Head, 240x240 px
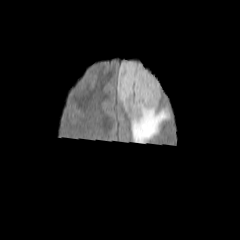
FLAIR magnetic resonance.
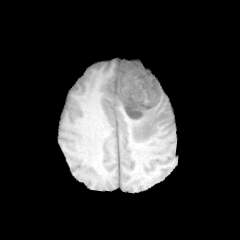
T1-weighted MR image of the same slice.
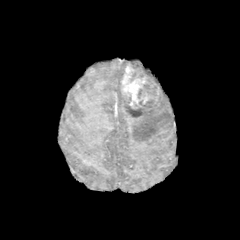
Same slice, post-contrast T1-weighted magnetic resonance.
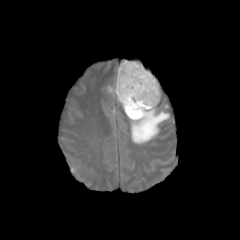
Same slice, T2-weighted magnetic resonance.
Edema at <bbox>130, 60, 144, 69</bbox>, <bbox>126, 105, 170, 142</bbox>, <bbox>105, 60, 129, 110</bbox>.
Enhancing tumor at <bbox>120, 61, 153, 108</bbox>.
Non-enhancing tumor core at <bbox>125, 105, 144, 117</bbox>, <bbox>131, 64, 160, 109</bbox>.